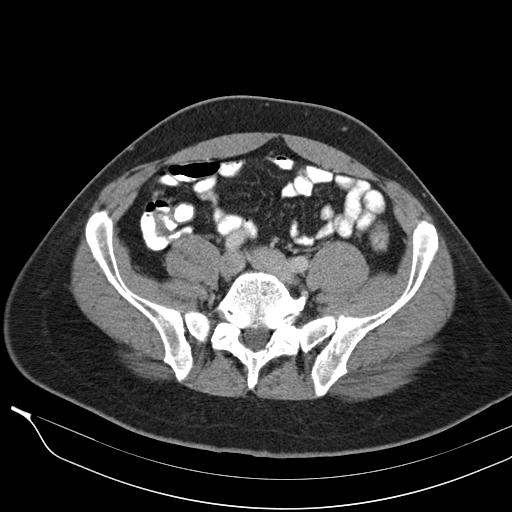

CT scan slice
{
  "colon_tumor": [
    "(left=153, top=210, right=169, bottom=237)"
  ]
}